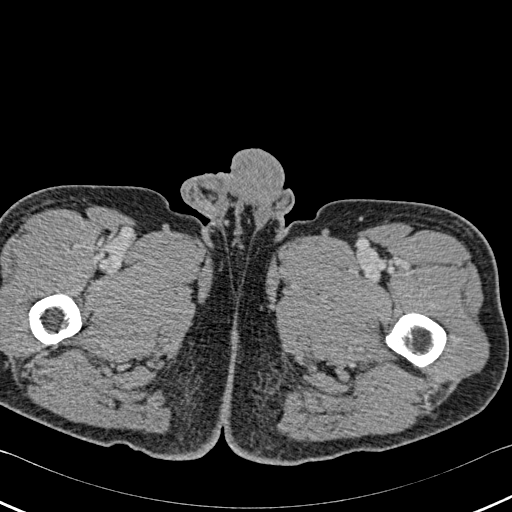 Computed tomography

bone:
  - x1=29, y1=294, x2=82, y2=344
  - x1=384, y1=313, x2=445, y2=366